Medial temporal lobe | MRI | Slice 21 of 31 | Field of view 39 mm wide, 1.00 mm slice spacing 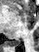
Posterior hippocampus: [9,38,20,46].